CT image | Slice 196 of 244

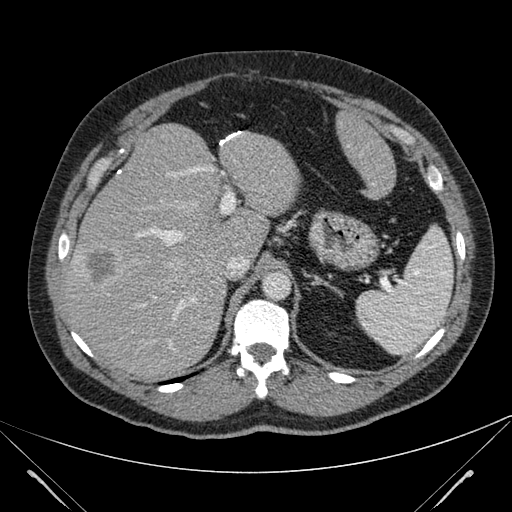 Liver lesion at 85,246,121,288.
Liver at 336,110,395,199; 55,124,299,381.